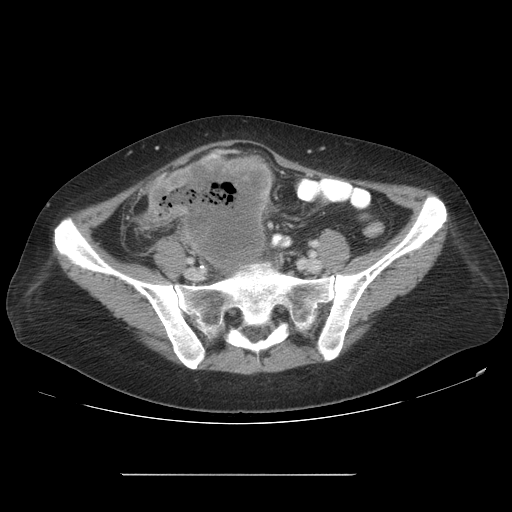 Computed tomography

Colon tumor at {"x1": 148, "y1": 155, "x2": 270, "y2": 270}.